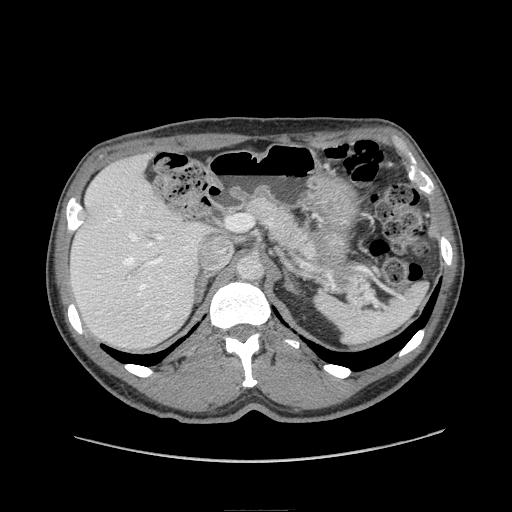
CT slice.
Findings:
* pancreas: [x1=247, y1=198, x2=353, y2=284]